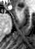

Hippocampus | MRI slice

Annotated regions:
• anterior hippocampus: rect(18, 7, 20, 10)